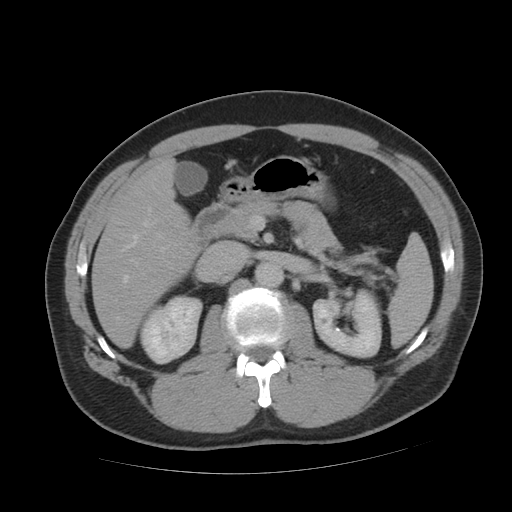

Computed tomography | 512x512 px | Liver
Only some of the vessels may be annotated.
hepatic_vessel:
  - box=[123, 234, 138, 249]
  - box=[123, 273, 129, 283]
  - box=[130, 259, 137, 264]
  - box=[161, 248, 164, 250]
  - box=[144, 221, 150, 226]